Abdomen, CT slice, Field of view 400 mm wide, 0.80 mm slice spacing 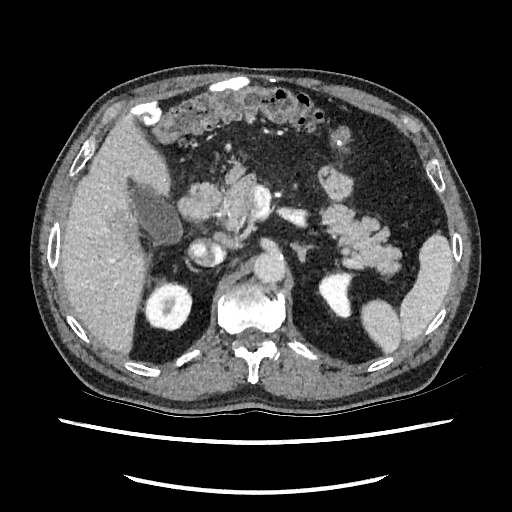

2 liver lesion regions are located at (128, 229, 145, 260), (110, 212, 124, 228). 2 kidney regions are bounded by (321, 272, 352, 317), (142, 281, 191, 330). The liver lies within (64, 116, 168, 352).